Image width 383 mm; Computed tomography 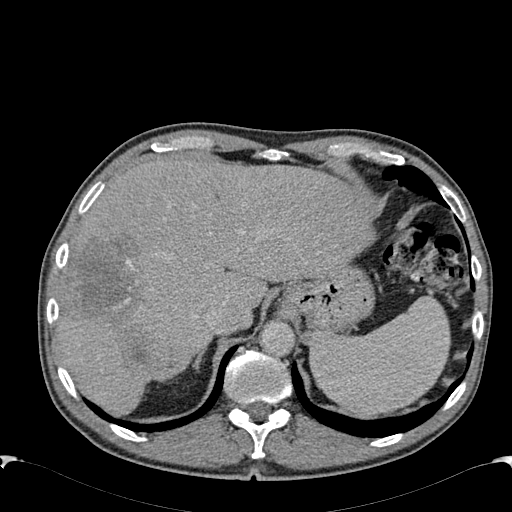 Liver at [57, 160, 375, 413].
Focal liver lesion at [71, 233, 156, 370].